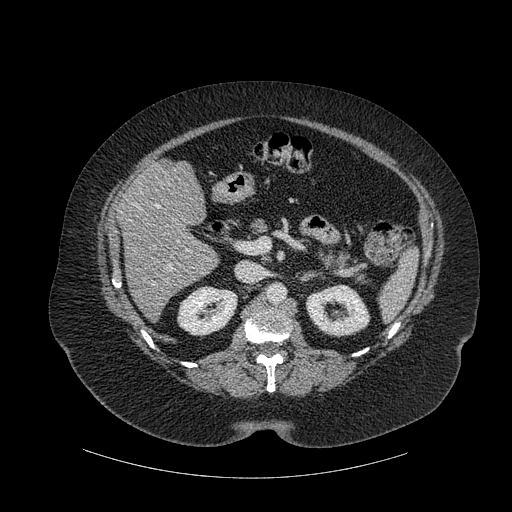

Computed tomography

<segmentation>
  <kidney>bbox=[178, 287, 236, 334]; bbox=[306, 285, 368, 335]</kidney>
  <liver>bbox=[117, 160, 219, 318]</liver>
  <bone>bbox=[388, 323, 399, 337]; bbox=[245, 299, 291, 343]; bbox=[141, 330, 153, 348]; bbox=[257, 354, 282, 391]; bbox=[112, 279, 120, 287]; bbox=[353, 348, 368, 355]; bbox=[182, 362, 196, 367]</bone>
</segmentation>